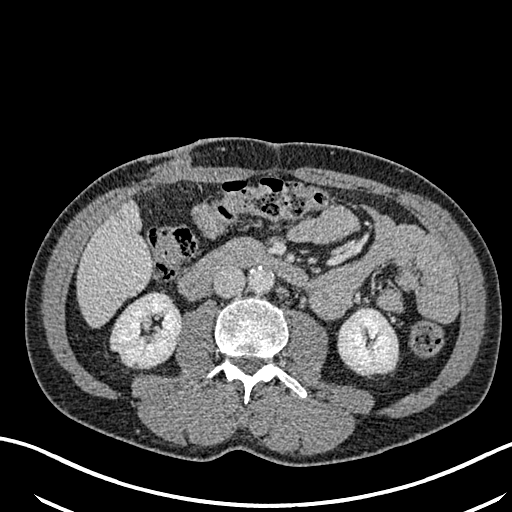 Abdomen, Image size 512x512, CT scan slice
2 kidney regions are bounded by [111, 293, 180, 366], [338, 309, 397, 373]. The liver is located at [77, 203, 150, 325]. The liver lesion lies within [115, 210, 124, 222].